CT; Slice 95/134; 512x512
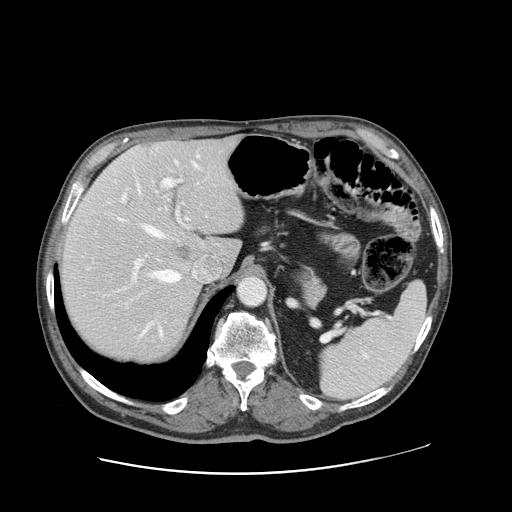

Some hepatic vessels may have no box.
{"liver_tumor": ["bbox=[175, 246, 198, 263]", "bbox=[144, 142, 151, 148]"], "hepatic_vessel": ["bbox=[152, 270, 179, 281]", "bbox=[122, 195, 125, 200]", "bbox=[138, 185, 140, 193]", "bbox=[193, 163, 198, 166]", "bbox=[141, 326, 148, 334]", "bbox=[119, 219, 122, 220]", "bbox=[163, 179, 172, 186]", "bbox=[175, 161, 177, 163]", "bbox=[160, 328, 161, 335]", "bbox=[145, 226, 162, 237]", "bbox=[134, 259, 140, 279]"]}